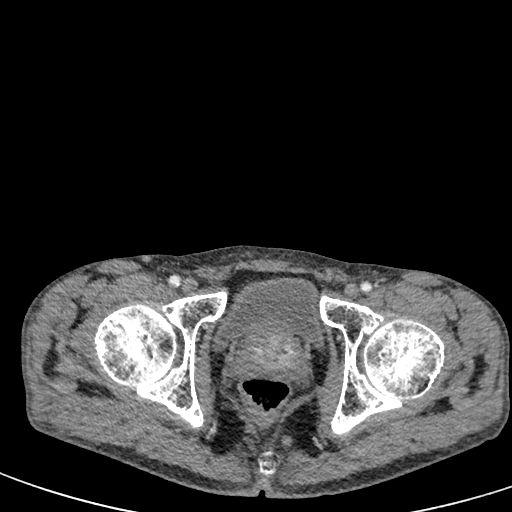

512x512 px | Pelvis | CT image
urinary bladder: rect(212, 279, 325, 351)